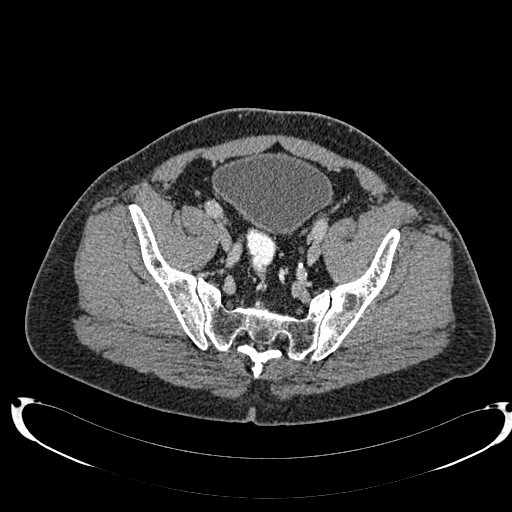 CT image
Urinary bladder: [x1=212, y1=152, x2=331, y2=234].